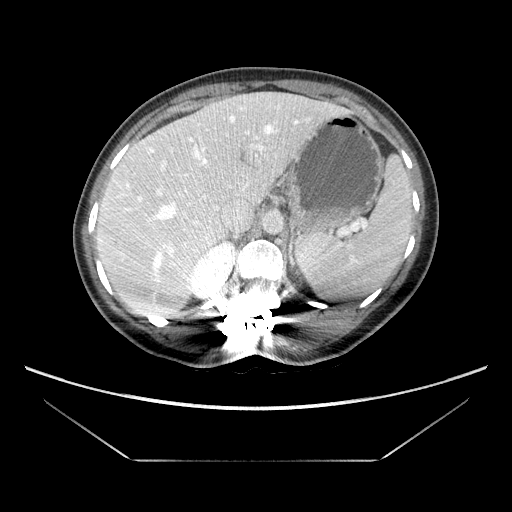 CT slice

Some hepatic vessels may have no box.
9 hepatic vessel regions appear at region(266, 126, 270, 131); region(221, 200, 245, 231); region(134, 225, 173, 252); region(150, 201, 187, 221); region(203, 160, 205, 161); region(190, 218, 200, 224); region(192, 147, 200, 157); region(252, 144, 261, 149); region(213, 217, 216, 220).